Image size 512x512 | CT | Abdomen 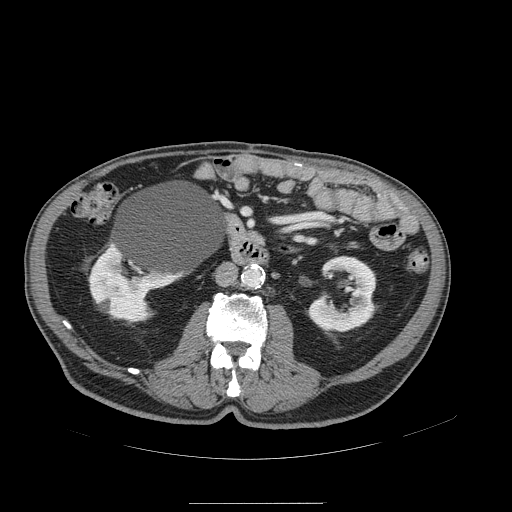 Pancreas at x1=246 y1=230 x2=269 y2=248.